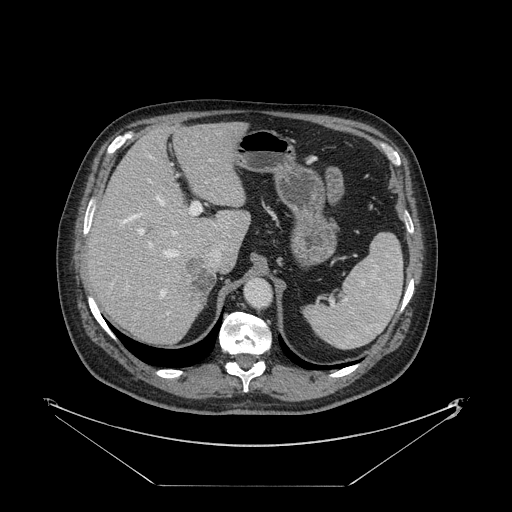

CT

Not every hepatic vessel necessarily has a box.
hepatic vessel: [138, 228, 143, 233], [189, 202, 201, 214], [170, 163, 171, 164], [149, 242, 151, 246], [166, 312, 168, 314], [175, 174, 177, 175], [148, 155, 150, 156], [172, 231, 175, 234], [160, 290, 164, 296] | liver tumor: [184, 256, 215, 301]